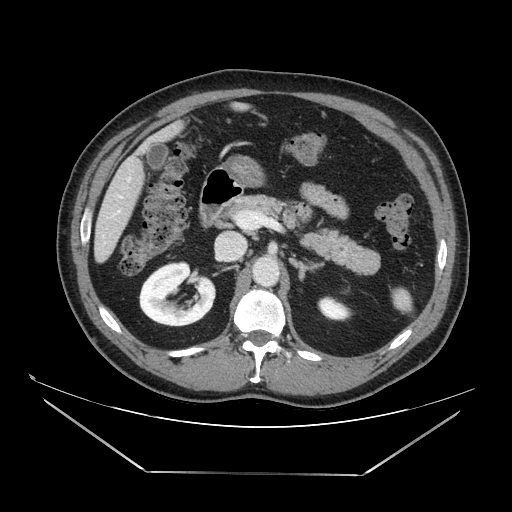
512x512 px, Abdomen, CT
{"pancreas": ["225, 194, 381, 275"]}